Abdomen, CT
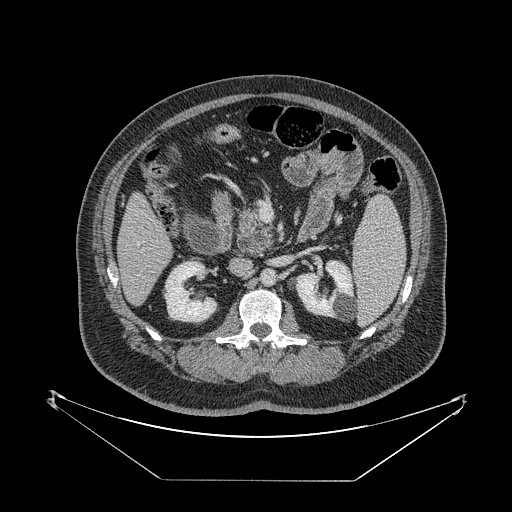

pancreas: x1=237, y1=210, x2=272, y2=255